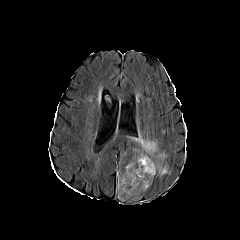
FLAIR magnetic resonance.
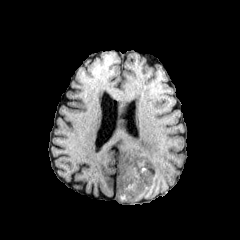
T1-weighted magnetic resonance.
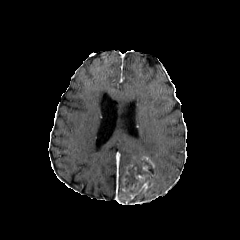
Post-contrast T1-weighted MR.
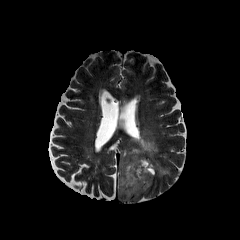
T2-weighted MR.
Brain
Enhancing tumor: bounding box x1=118 y1=155 x2=156 y2=202, x1=142 y1=163 x2=149 y2=172.
Edema: bounding box x1=129 y1=131 x2=170 y2=178.
Non-enhancing tumor core: bounding box x1=125 y1=160 x2=153 y2=189.